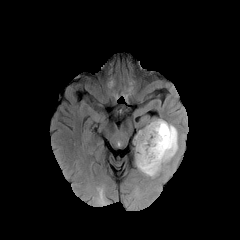
FLAIR MR image.
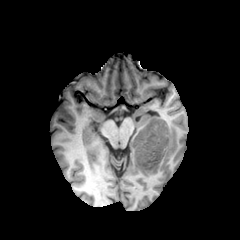
T1-weighted MR.
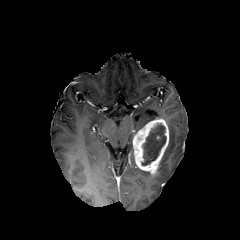
Post-contrast T1-weighted MR.
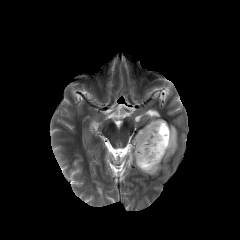
T2-weighted MRI.
240x240 px
non-enhancing_tumor_core:
  - (left=142, top=124, right=166, bottom=165)
edema:
  - (left=139, top=122, right=178, bottom=177)
enhancing_tumor:
  - (left=133, top=119, right=169, bottom=174)